FLAIR magnetic resonance.
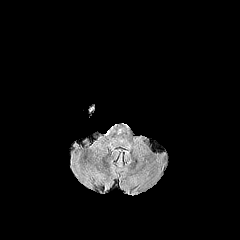
T1-weighted magnetic resonance.
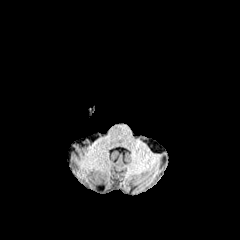
Post-contrast T1-weighted MRI.
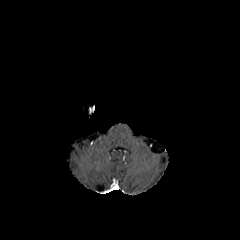
T2-weighted MR image.
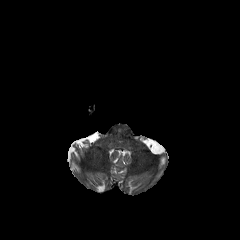
240x240; Head
enhancing_tumor:
  - bbox=[88, 105, 94, 117]